CT
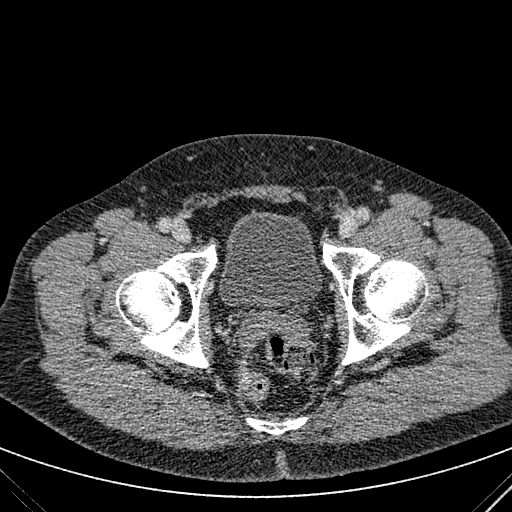

Annotated regions:
- urinary bladder: bbox(218, 209, 323, 315)